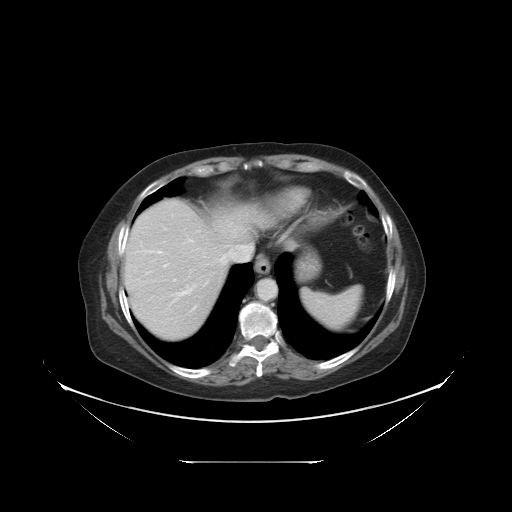 CT image; Abdomen
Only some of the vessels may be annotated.
Hepatic vessel: bounding box <box>164,264,167,266</box>, <box>237,245,245,248</box>, <box>164,228,165,229</box>, <box>192,307,195,310</box>, <box>186,240,192,242</box>, <box>204,281,206,284</box>, <box>219,249,235,263</box>, <box>173,284,195,301</box>, <box>147,271,151,273</box>, <box>140,250,161,253</box>.